Slice index 29 | MR image | Hippocampus 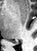 The posterior hippocampus is bounded by region(12, 42, 17, 44).